FLAIR MR image.
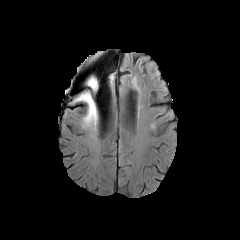
T1-weighted MR image.
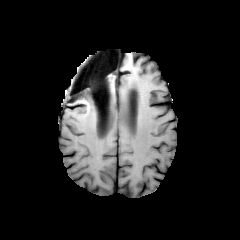
Post-contrast T1-weighted MRI.
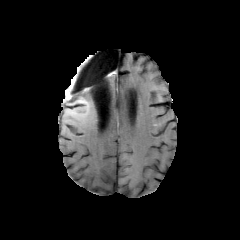
T2-weighted MR image.
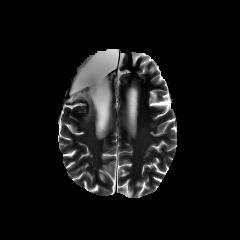
Head.
2 non-enhancing tumor core regions are bounded by bbox=[80, 92, 99, 111]; bbox=[97, 91, 104, 104]. 2 edema regions are located at bbox=[80, 100, 98, 131]; bbox=[86, 76, 100, 107].